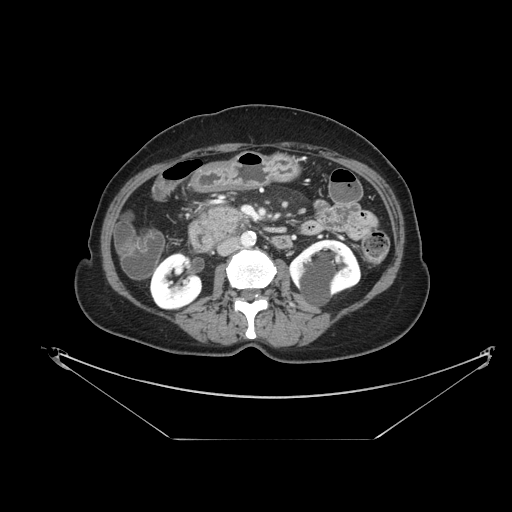

CT scan slice; Abdomen
Pancreas: bounding box (204,206,244,242).